CT image; Image width 381 mm
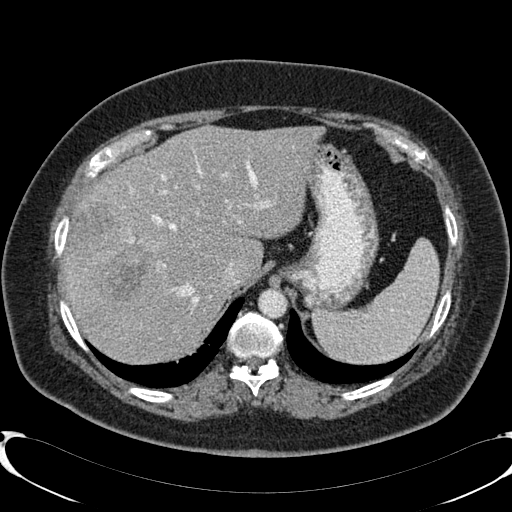
Annotated regions:
* liver: (64,126,322,364)
* focal liver lesion: (70,205,117,259), (97,247,153,308)